CT scan slice

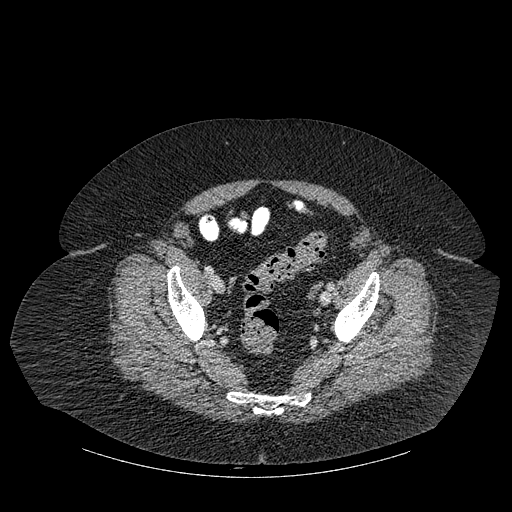 Bone = left=167, top=266, right=204, bottom=340; left=227, top=392, right=310, bottom=414; left=334, top=272, right=379, bottom=342.